CT image. Slice 49/102. 512x512 px.

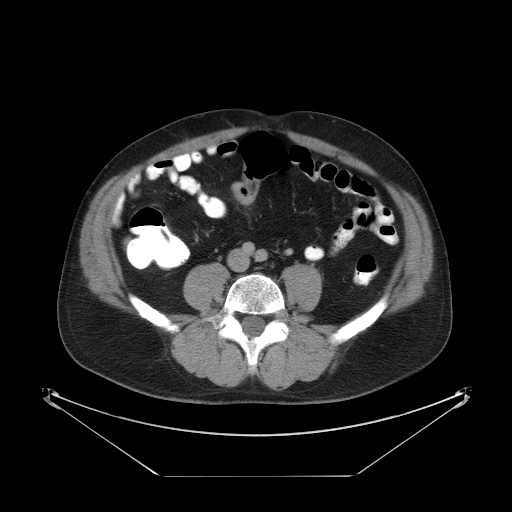

The colon tumor is located at (232, 176, 259, 205).